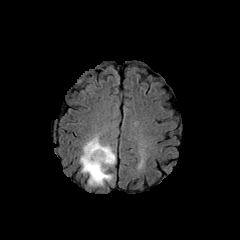
FLAIR MRI.
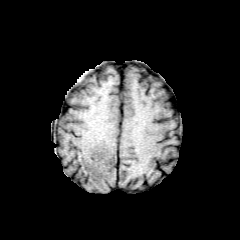
T1-weighted magnetic resonance.
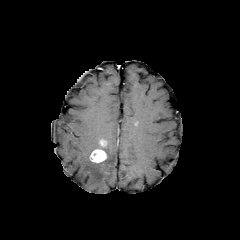
Post-contrast T1-weighted MR image of the same slice.
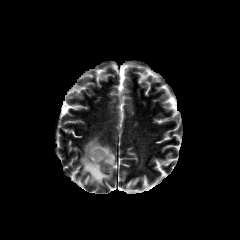
T2-weighted MR image.
Annotated regions:
- enhancing tumor: bbox(89, 140, 107, 162)
- edema: bbox(79, 134, 116, 187)